512x512, CT scan slice
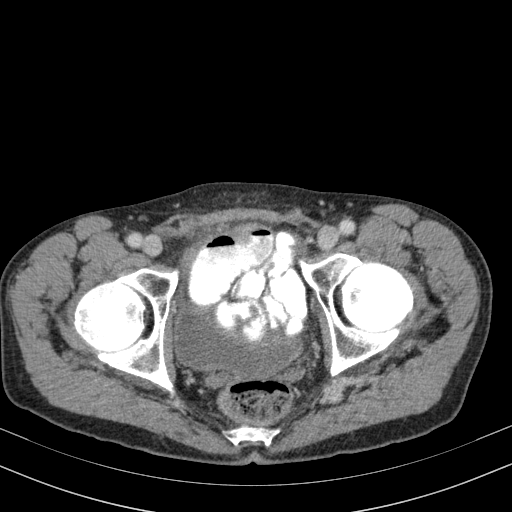
The urinary bladder is at bbox=[171, 296, 299, 376].